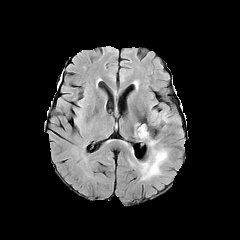
FLAIR MR image.
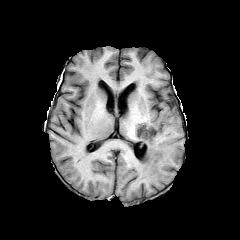
T1-weighted MR image.
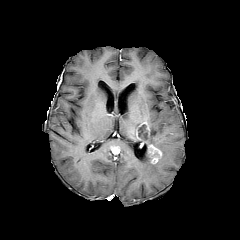
Post-contrast T1-weighted MRI of the same slice.
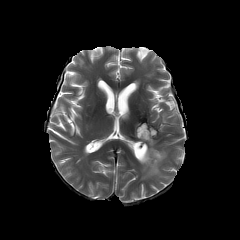
T2-weighted MR image of the same slice.
Head
Annotated regions:
- non-enhancing tumor core: l=136, t=126, r=148, b=138
- edema: l=162, t=111, r=169, b=123; l=138, t=136, r=168, b=179
- enhancing tumor: l=151, t=146, r=161, b=163